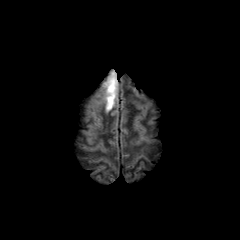
FLAIR MR image.
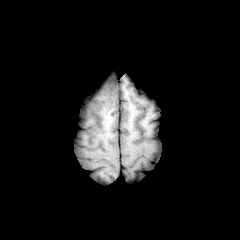
T1-weighted MR.
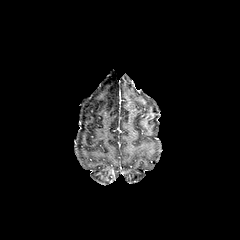
Same slice, post-contrast T1-weighted MR image.
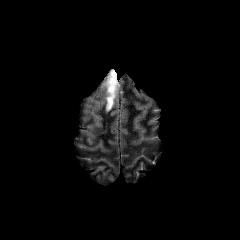
T2-weighted MR of the same slice.
* edema: (103,70,119,112)